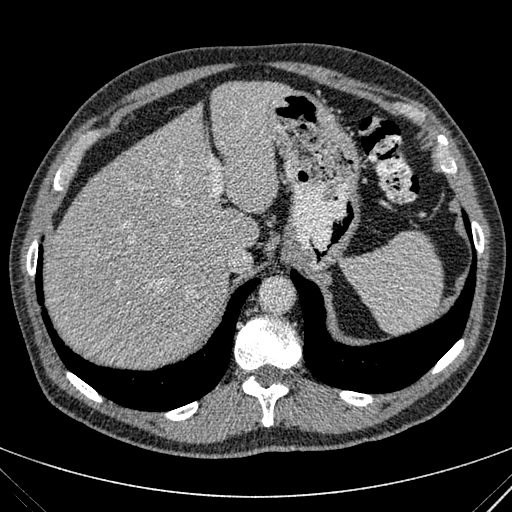
Abdomen, 512x512 px, Computed tomography

• liver: (44,82,289,366)